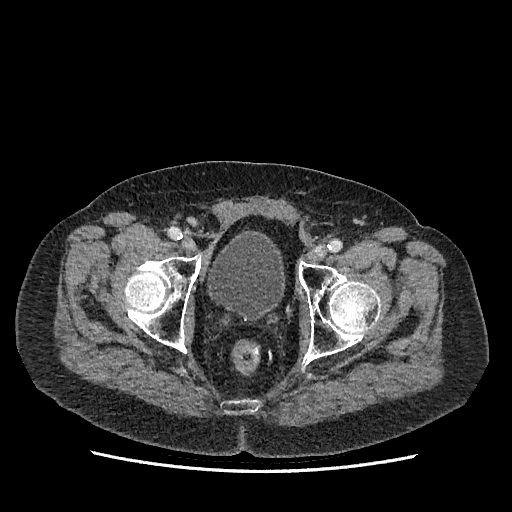 CT image

Urinary bladder — region(207, 233, 283, 317).